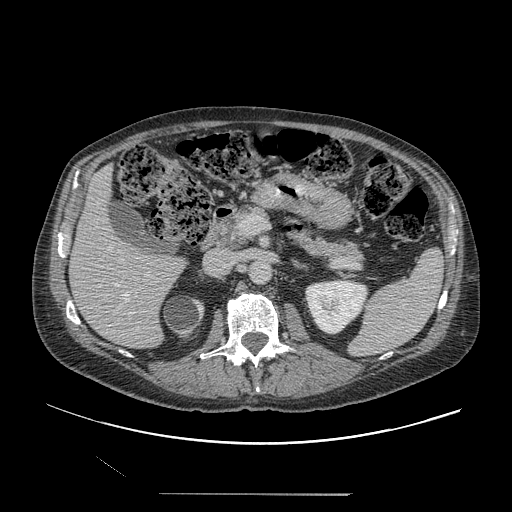 Abdomen. 512x512 px. CT slice.

pancreas:
  - <bbox>290, 232, 365, 261</bbox>
  - <bbox>216, 206, 268, 245</bbox>